Slice 22/38 | Field of view 34 mm wide, 1.00 mm slice spacing | MR | Hippocampus
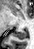
posterior hippocampus: [13,30,26,39]